240x240, Field of view 240x240 mm
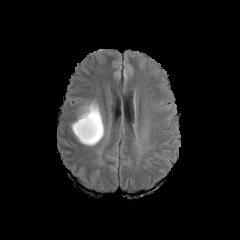
FLAIR MR image.
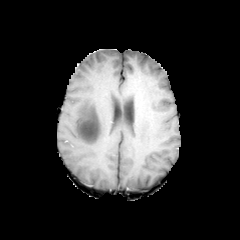
T1-weighted MRI.
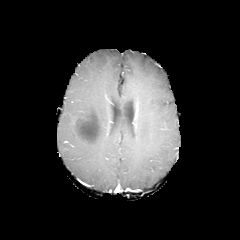
Post-contrast T1-weighted MR of the same slice.
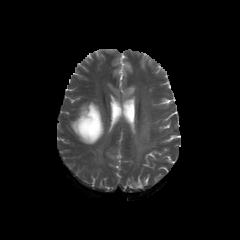
T2-weighted MR image of the same slice.
<segmentation>
  <non-enhancing_tumor_core>region(80, 114, 99, 139)</non-enhancing_tumor_core>
  <edema>region(71, 100, 107, 146)</edema>
</segmentation>